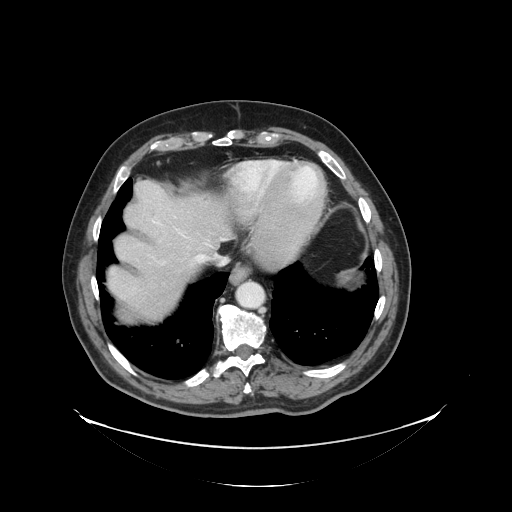 CT image | 512x512
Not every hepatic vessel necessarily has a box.
liver tumor: 186, 271, 198, 286 | hepatic vessel: 153, 222, 158, 223; 192, 255, 207, 263; 206, 243, 210, 245; 220, 239, 223, 240